Slice 140/677; CT 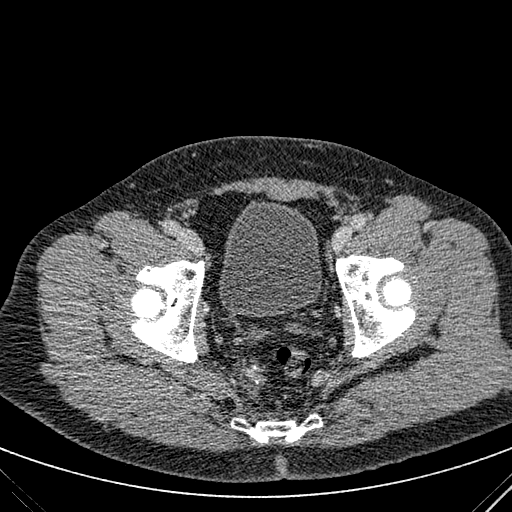
urinary bladder: x1=218 y1=199 x2=322 y2=316